Medial temporal lobe. 37x45 px. MR image.

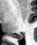 {
  "posterior_hippocampus": [
    "(14,35,22,39)"
  ]
}